512x512; Computed tomography

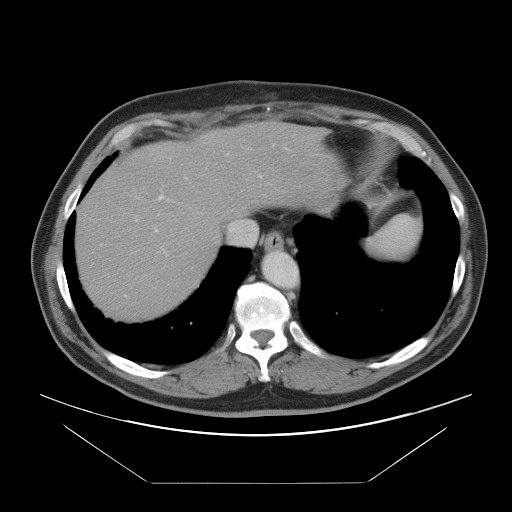
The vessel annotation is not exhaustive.
<segmentation>
  <hepatic_vessel>164, 251, 166, 253; 285, 147, 287, 149; 259, 175, 260, 176; 155, 229, 157, 230; 158, 194, 163, 199; 162, 247, 163, 249; 135, 218, 137, 220</hepatic_vessel>
</segmentation>